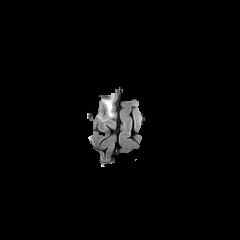
FLAIR MRI.
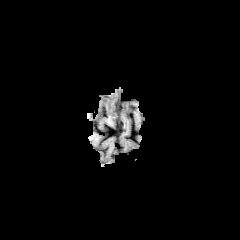
Same slice, T1-weighted MR.
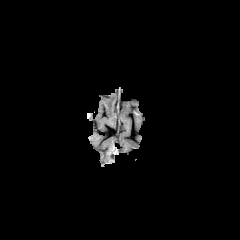
Post-contrast T1-weighted MR image.
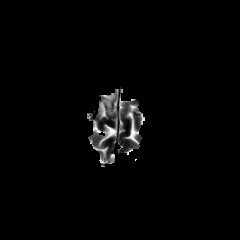
Same slice, T2-weighted MRI.
Brain.
<segmentation>
  <edema>left=100, top=110, right=113, bottom=123; left=104, top=96, right=113, bottom=107</edema>
  <non-enhancing_tumor_core>left=104, top=103, right=113, bottom=115</non-enhancing_tumor_core>
</segmentation>